512x512 px. CT image.

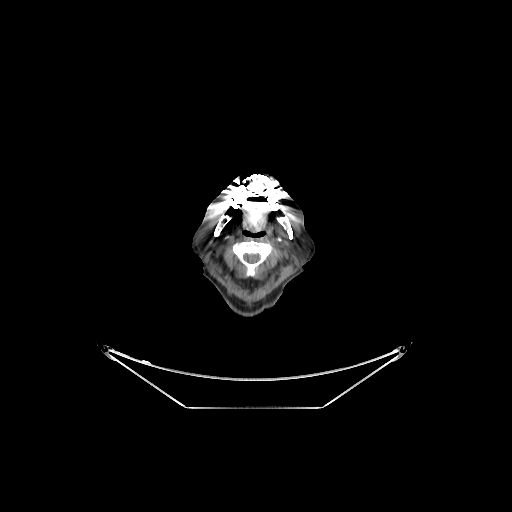 Bone = [277,216,292,239], [214,174,284,236], [231,239,274,275].